Slice 141 of 266 | Liver | CT scan slice
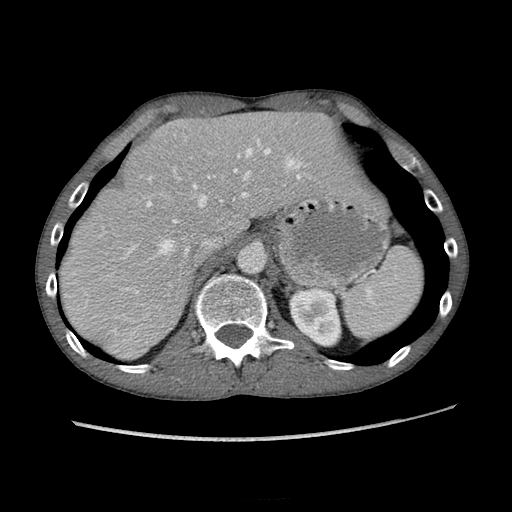

The kidney is at <bbox>291, 289, 339, 344</bbox>. The liver is located at <bbox>59, 109, 351, 358</bbox>.